Slice index 117. 240x240 px.
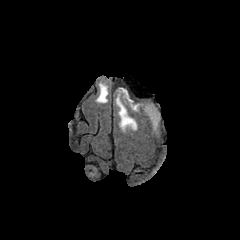
FLAIR magnetic resonance.
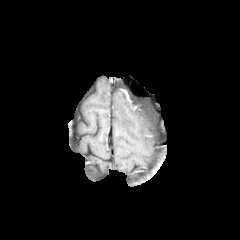
T1-weighted MR image.
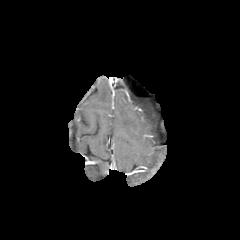
Same slice, post-contrast T1-weighted MRI.
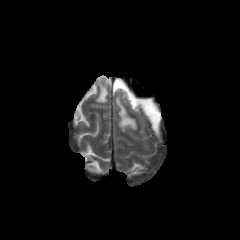
T2-weighted MR.
<segmentation>
  <edema><bbox>116, 87, 144, 131</bbox>, <bbox>145, 113, 159, 129</bbox>, <bbox>96, 79, 109, 103</bbox></edema>
  <non-enhancing_tumor_core><bbox>132, 100, 157, 120</bbox></non-enhancing_tumor_core>
</segmentation>